CT image, Liver, Field of view 400 mm wide, 0.70 mm slice spacing 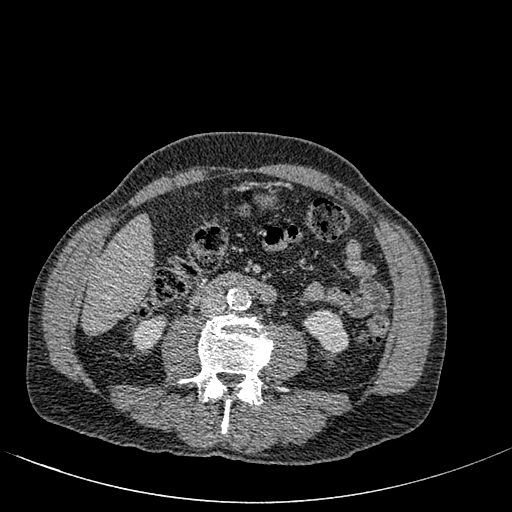
Kidney: bounding box region(304, 310, 348, 352); region(133, 316, 165, 351).
Liver: bounding box region(82, 214, 152, 333).